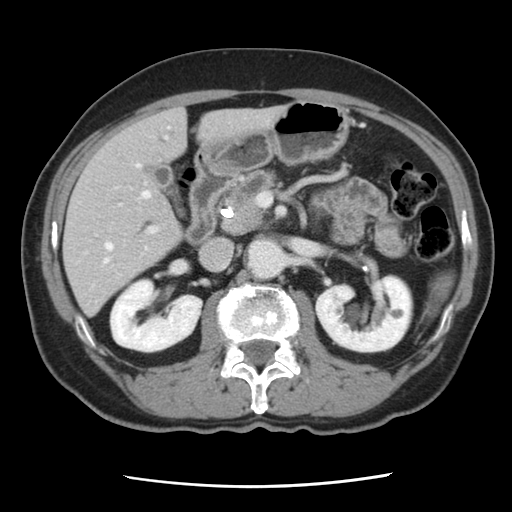

CT slice

Pancreatic tumor at <box>221,202,264,235</box>.
Pancreas at <box>226,169,276,218</box>.